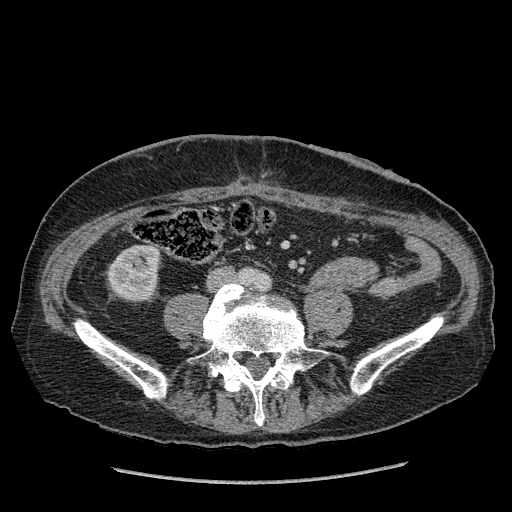
512x512 px. CT scan slice. Abdomen. The kidney is at x1=108 y1=245 x2=159 y2=300.